Field of view 32x54 mm, Medial temporal lobe, Slice index 12, MR image

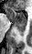 Anterior hippocampus at (left=7, top=6, right=27, bottom=24).
Posterior hippocampus at (left=14, top=24, right=26, bottom=36).